CT | Image width 460 mm 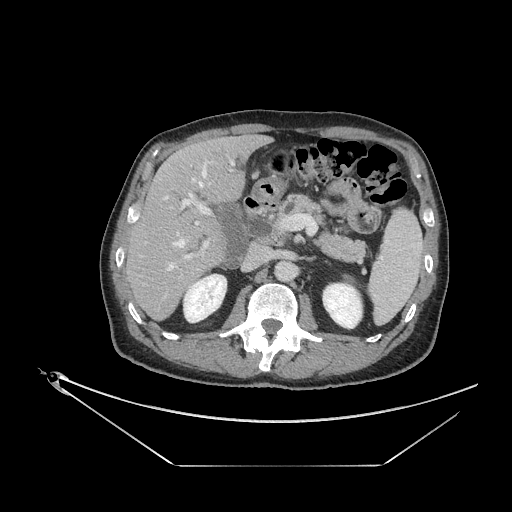 - pancreas: 276,194,367,262